Abdomen, CT scan slice, Image size 512x512
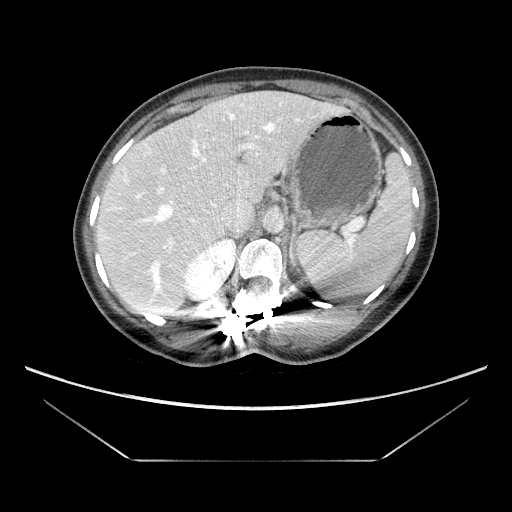 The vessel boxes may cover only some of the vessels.
Findings:
• hepatic vessel: [x1=267, y1=125, x2=271, y2=129], [x1=164, y1=237, x2=174, y2=251], [x1=214, y1=197, x2=250, y2=231], [x1=152, y1=200, x2=176, y2=222], [x1=192, y1=146, x2=202, y2=161], [x1=189, y1=218, x2=195, y2=222], [x1=240, y1=144, x2=250, y2=147], [x1=161, y1=168, x2=165, y2=172]